CT slice, Image size 512x512 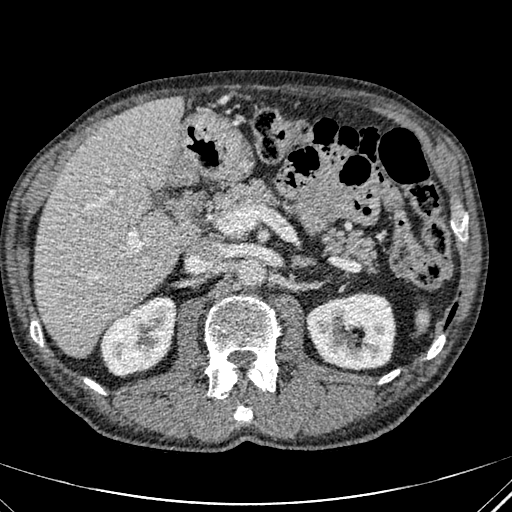
2 kidney regions are bounded by (307,295,394,368), (102,298,174,374). The liver appears at (35,96,197,357).